Slice 47/155
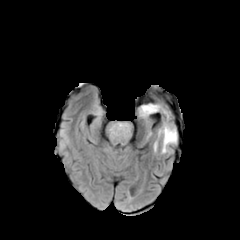
FLAIR MR.
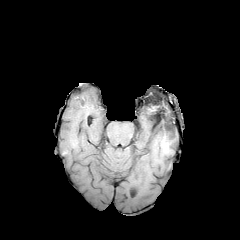
Same slice, T1-weighted magnetic resonance.
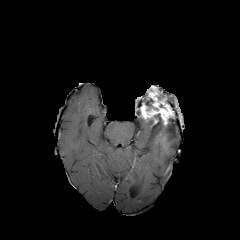
Post-contrast T1-weighted MR of the same slice.
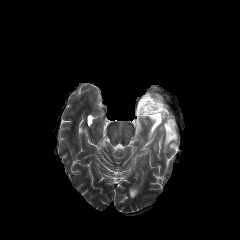
T2-weighted MRI.
Annotated regions:
• edema: x1=153 y1=124 x2=177 y2=153
• enhancing tumor: x1=140 y1=98 x2=173 y2=126
• non-enhancing tumor core: x1=149 y1=112 x2=172 y2=139